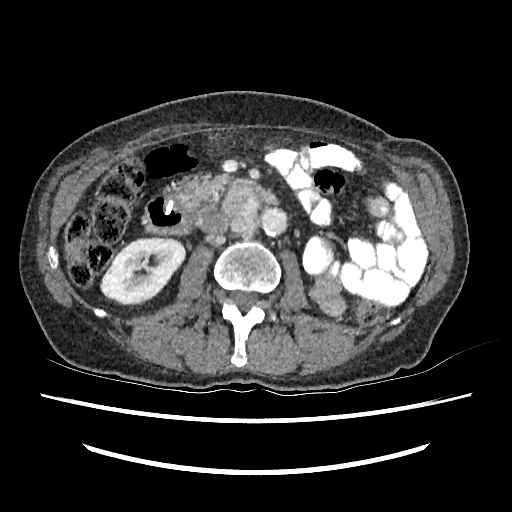 Computed tomography

{"kidney": ["bbox=[101, 238, 184, 303]"]}